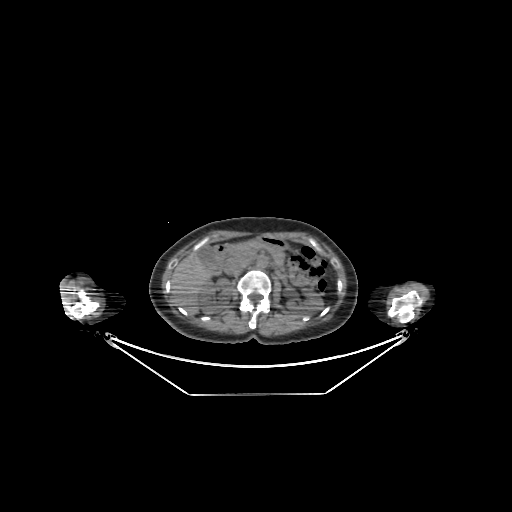
512x512 | CT scan slice
Segmented structures:
- liver: [x1=169, y1=251, x2=216, y2=313]
- kidney: [x1=286, y1=287, x2=323, y2=319], [x1=196, y1=276, x2=232, y2=314]